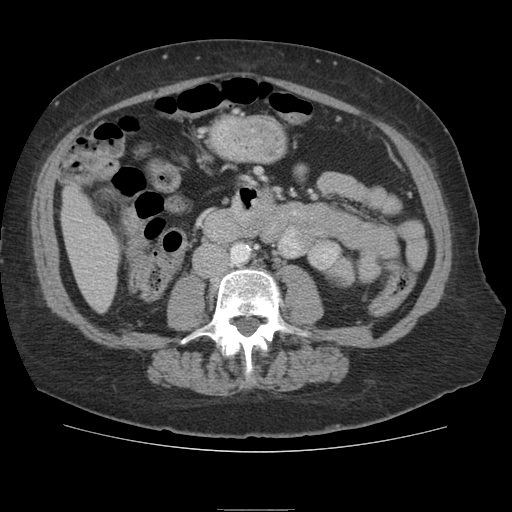 512x512; CT image

Annotated regions:
• colon tumor: [81, 149, 119, 179]